FLAIR MR.
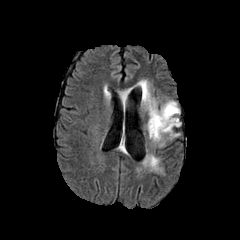
T1-weighted MRI.
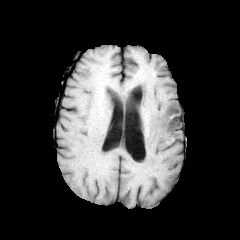
Post-contrast T1-weighted MR.
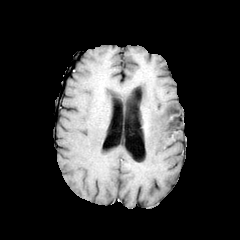
T2-weighted magnetic resonance.
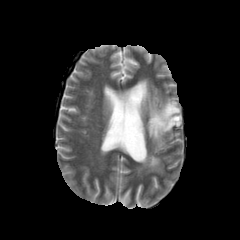
240x240, Head
Findings:
- edema: (left=136, top=79, right=181, bottom=147), (left=143, top=154, right=160, bottom=170), (left=120, top=88, right=131, bottom=111)
- non-enhancing tumor core: (left=170, top=117, right=179, bottom=123), (left=167, top=104, right=177, bottom=115)